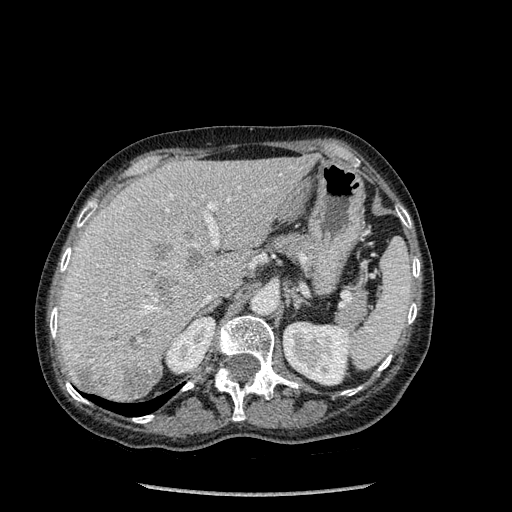
CT slice. 512x512 px. Liver.
Annotated regions:
* bone: x1=66, y1=382, x2=88, y2=403; x1=396, y1=206, x2=411, y2=227; x1=378, y1=354, x2=392, y2=371; x1=407, y1=303, x2=416, y2=323; x1=341, y1=386, x2=361, y2=395; x1=412, y1=257, x2=420, y2=277; x1=132, y1=415, x2=153, y2=423; x1=77, y1=202, x2=96, y2=227; x1=182, y1=381, x2=193, y2=391; x1=50, y1=307, x2=58, y2=338; x1=60, y1=247, x2=71, y2=272; x1=215, y1=315, x2=298, y2=420
* hepatic lesion: x1=158, y1=280, x2=174, y2=302; x1=146, y1=268, x2=155, y2=276; x1=76, y1=368, x2=95, y2=391; x1=188, y1=249, x2=203, y2=266; x1=123, y1=364, x2=157, y2=398; x1=150, y1=241, x2=173, y2=256
* kidney: x1=167, y1=317, x2=214, y2=372; x1=283, y1=322, x2=352, y2=384
* lung: x1=88, y1=389, x2=175, y2=416
* liver: x1=58, y1=154, x2=316, y2=402